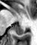 Magnetic resonance
Posterior hippocampus at (x1=14, y1=25, x2=25, y2=34).